Slice 122/155. Head.
FLAIR MR image.
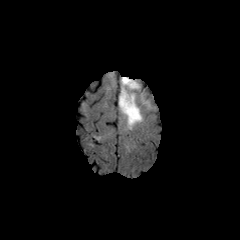
T1-weighted MR.
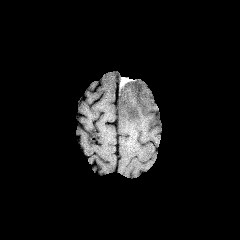
Post-contrast T1-weighted magnetic resonance.
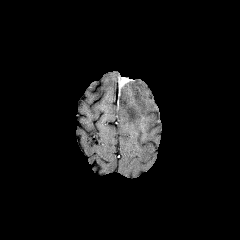
T2-weighted MR.
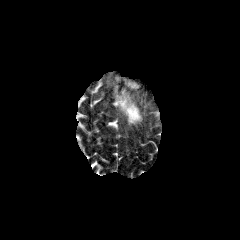
* non-enhancing tumor core: 120, 79, 131, 86
* edema: 118, 80, 150, 128